512x512 px | Computed tomography | Slice 484 of 986 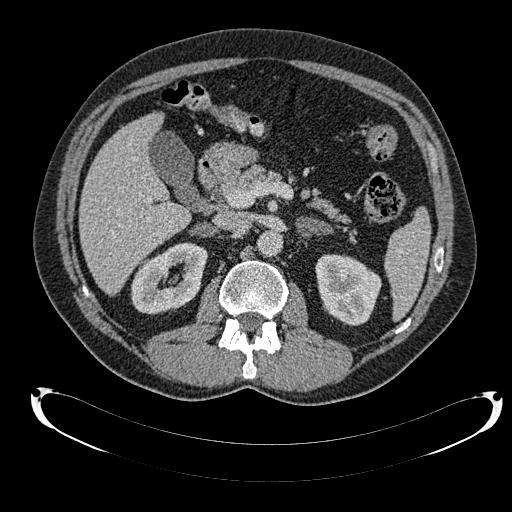

liver:
  - bbox=[79, 113, 191, 295]
kidney:
  - bbox=[316, 255, 380, 324]
  - bbox=[132, 243, 207, 313]